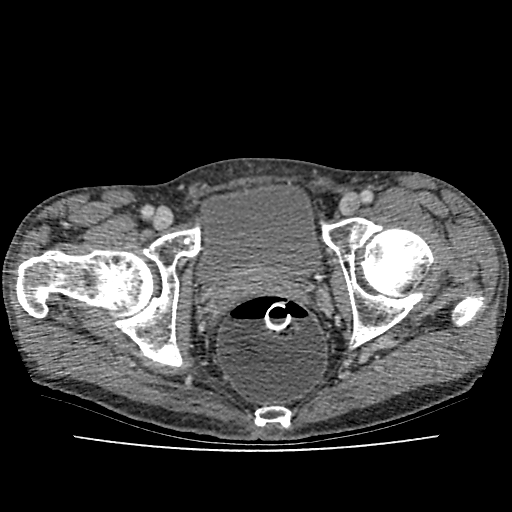

CT scan slice | 512x512 px | Pelvis
The urinary bladder appears at {"x1": 193, "y1": 180, "x2": 322, "y2": 300}.